Image size 512x512, Slice 70/129, CT image

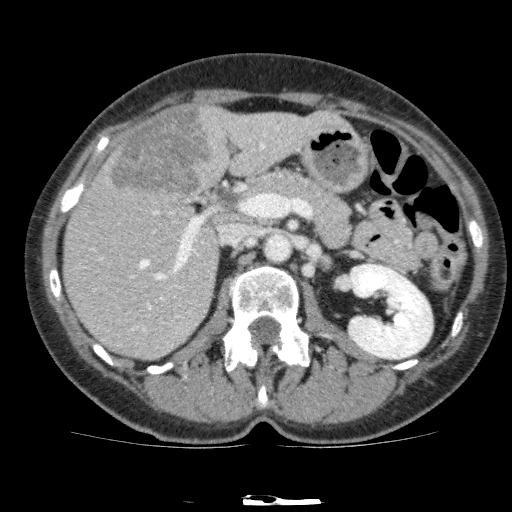 The liver lies within (x1=64, y1=106, x2=352, y2=359). The kidney lies within (x1=349, y1=264, x2=432, y2=358). The hepatic lesion is located at (x1=107, y1=106, x2=214, y2=198).